Image width 350 mm; CT scan slice; Liver

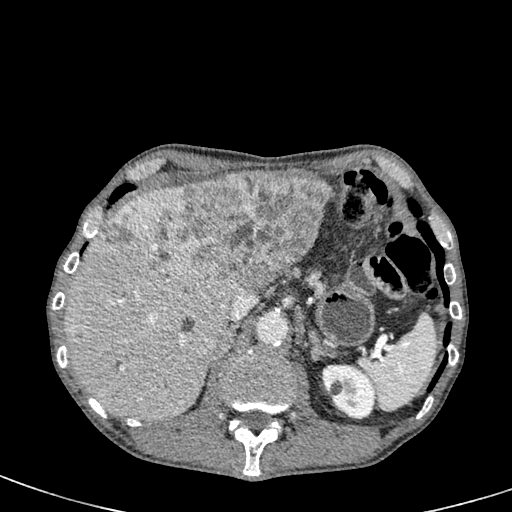

3 liver regions appear at <box>63,185,243,421</box>, <box>274,254,304,277</box>, <box>280,169,320,178</box>. 2 focal liver lesion regions appear at <box>180,172,333,288</box>, <box>105,223,132,244</box>. The kidney is located at <box>321,364,375,419</box>.